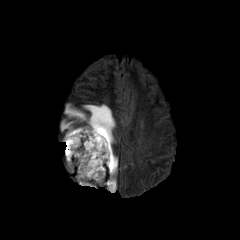
FLAIR MR image.
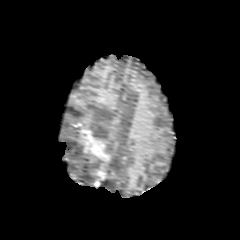
T1-weighted MR.
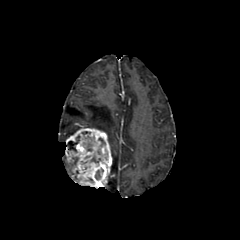
Same slice, post-contrast T1-weighted MR.
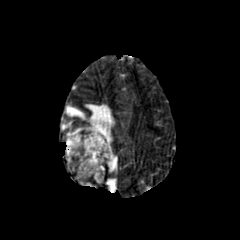
Same slice, T2-weighted MR image.
Head
Enhancing tumor at {"x1": 64, "y1": 125, "x2": 113, "y2": 187}.
Edema at {"x1": 65, "y1": 104, "x2": 115, "y2": 143}, {"x1": 61, "y1": 120, "x2": 79, "y2": 137}, {"x1": 107, "y1": 177, "x2": 116, "y2": 192}, {"x1": 111, "y1": 152, "x2": 117, "y2": 175}.